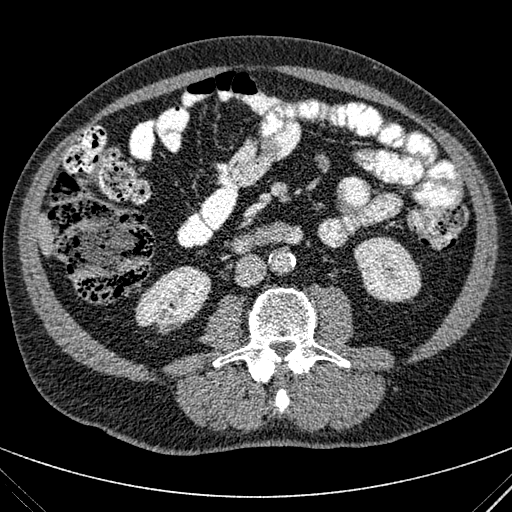 512x512, CT image
<segmentation>
  <kidney>l=355, t=237, r=420, b=301; l=136, t=266, r=210, b=332</kidney>
  <liver>l=38, t=218, r=51, b=254</liver>
</segmentation>